Slice 86 of 155; 240x240 px; Head; Image width 240 mm
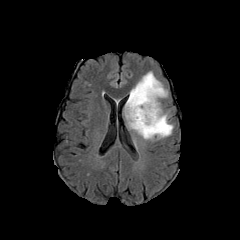
FLAIR MR.
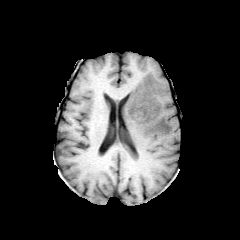
T1-weighted MR image.
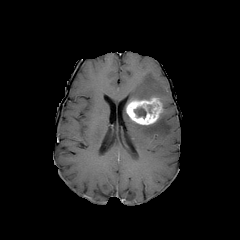
Same slice, post-contrast T1-weighted MRI.
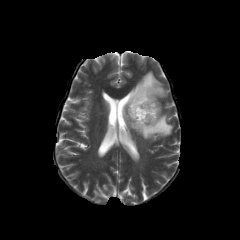
T2-weighted MRI of the same slice.
Non-enhancing tumor core = bbox=[135, 108, 146, 117].
Enhancing tumor = bbox=[125, 97, 162, 124].
Edema = bbox=[124, 109, 173, 139]; bbox=[128, 71, 167, 100].